Slice index 38; Field of view 240 mm wide, 1.00 mm slice spacing; Head
FLAIR MR.
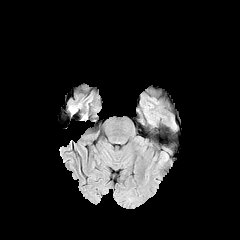
T1-weighted MRI.
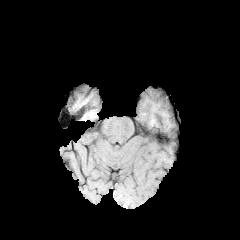
Post-contrast T1-weighted MRI.
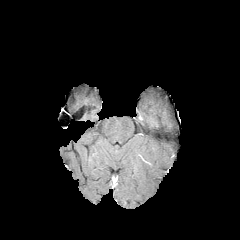
T2-weighted magnetic resonance.
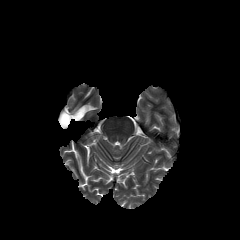
<segmentation>
  <edema>box(68, 105, 78, 114)</edema>
</segmentation>